Field of view 240x240 mm. Brain.
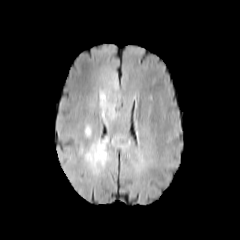
FLAIR MR.
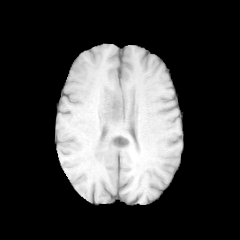
T1-weighted MR image.
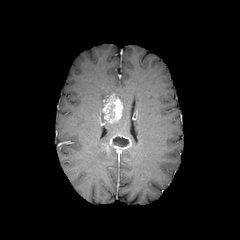
Post-contrast T1-weighted MRI.
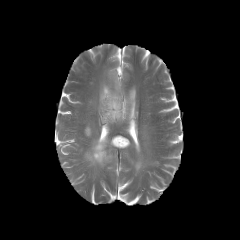
T2-weighted MR image of the same slice.
2 enhancing tumor regions are bounded by [106, 134, 132, 149], [102, 92, 123, 123]. 3 edema regions are located at [84, 137, 111, 173], [99, 90, 124, 125], [84, 126, 91, 136]. The non-enhancing tumor core lies within [113, 136, 129, 147].